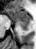

MR image, Hippocampus, 36x49
posterior_hippocampus:
  - 17 21 29 30
anterior_hippocampus:
  - 7 9 30 20